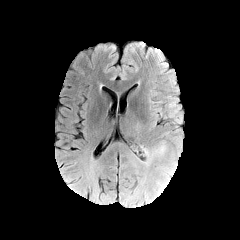
FLAIR MR image.
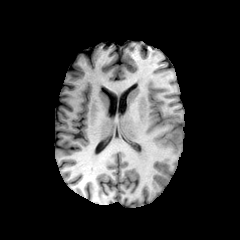
T1-weighted MR image.
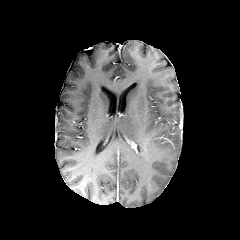
Post-contrast T1-weighted MR image.
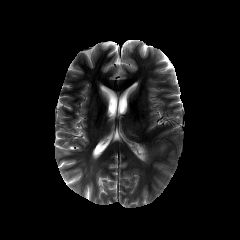
T2-weighted magnetic resonance.
Brain; 240x240
Segmented structures:
• edema: x1=141 y1=146 x2=149 y2=161